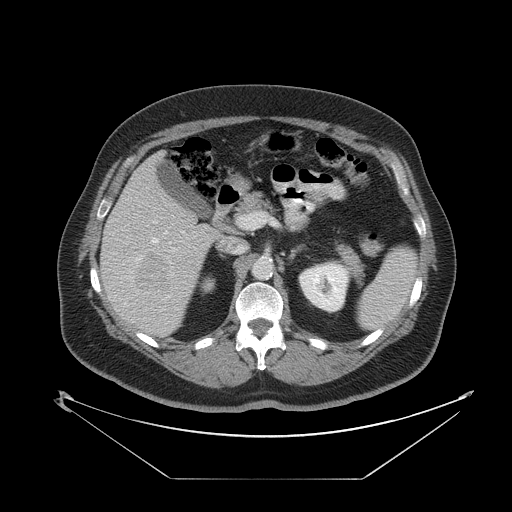

Liver | CT scan slice
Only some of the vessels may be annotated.
liver tumor: 135, 255, 166, 290 | hepatic vessel: 169, 241, 175, 251; 152, 238, 157, 242; 182, 231, 183, 232; 153, 220, 157, 223